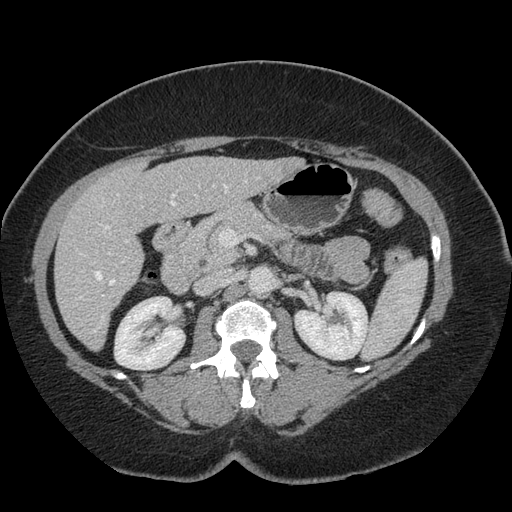

Liver | CT scan slice
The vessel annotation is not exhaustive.
Segmented structures:
- hepatic vessel: 195, 195, 197, 196; 171, 201, 175, 204; 99, 224, 109, 232; 95, 272, 101, 279; 110, 280, 114, 284; 224, 185, 227, 192; 101, 316, 104, 321; 172, 194, 174, 198